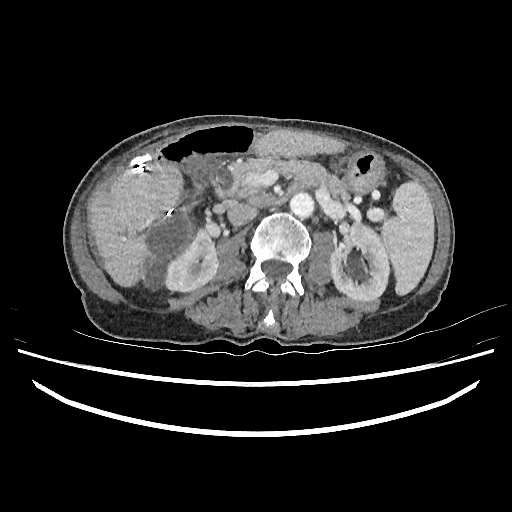
CT slice; Image size 512x512
Liver: bbox(255, 130, 345, 155); bbox(89, 164, 183, 285); bbox(178, 226, 192, 252).
Hepatic lesion: bbox(141, 214, 191, 288); bbox(92, 239, 102, 263).
Kidney: bbox(330, 221, 389, 301); bbox(166, 220, 219, 291).